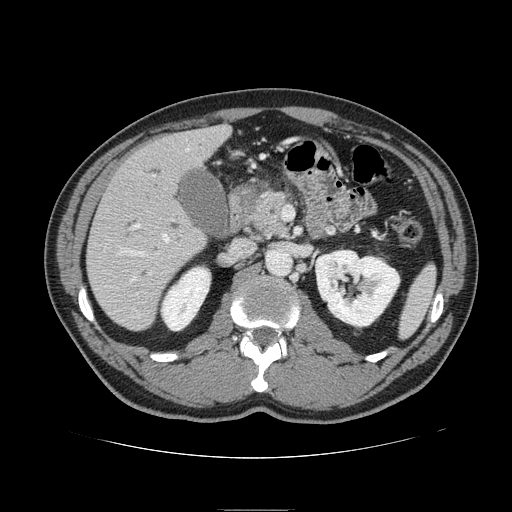

512x512; Abdomen; CT image

Pancreas = rect(247, 192, 287, 236).